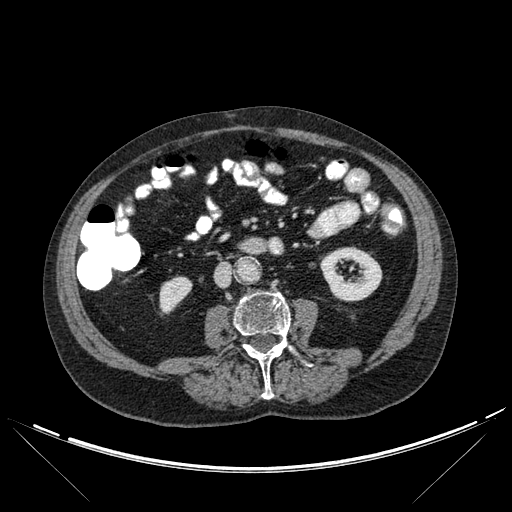 Computed tomography
2 kidney regions appear at (160,277,191,312), (321,248,381,300). The bone is bounded by (234,292,290,399).